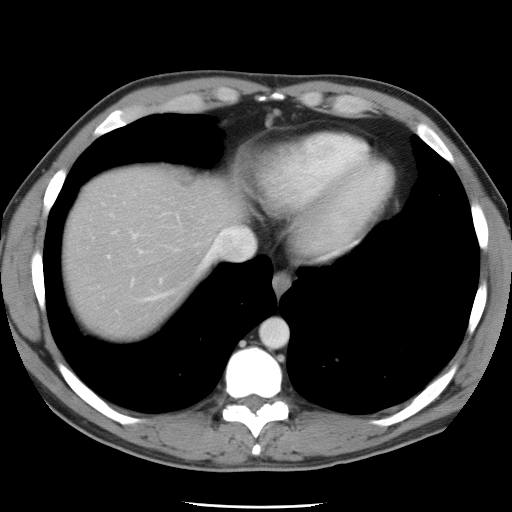

Computed tomography
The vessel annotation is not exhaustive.
2 hepatic vessel regions are located at box=[132, 234, 137, 237]; box=[199, 227, 255, 268].